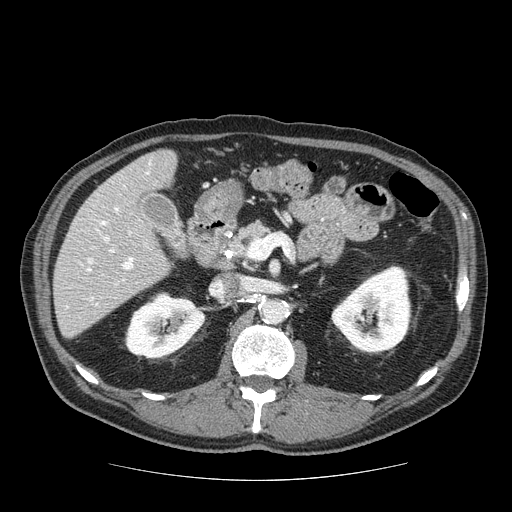 CT image
The pancreas is located at <box>225,221,269,259</box>.